CT slice, Slice 69 of 103, Image size 512x512
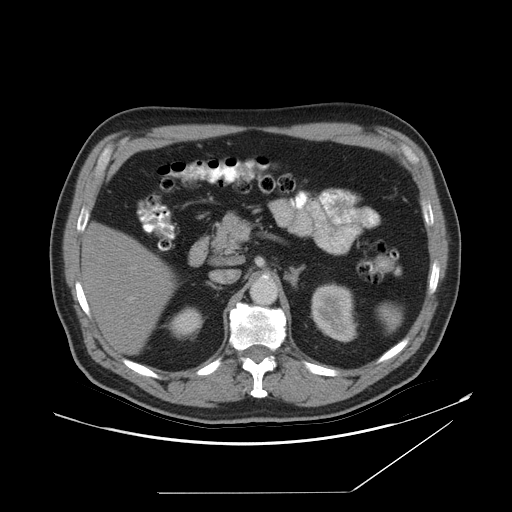
spleen: l=378, t=303, r=401, b=329